FLAIR MR.
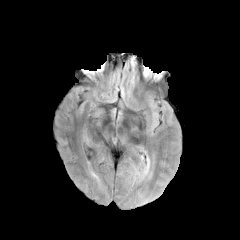
T1-weighted MR.
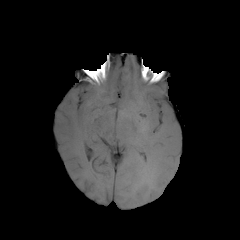
Post-contrast T1-weighted MR.
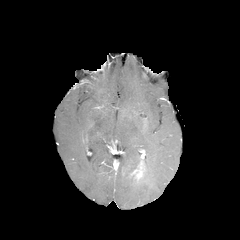
T2-weighted MRI.
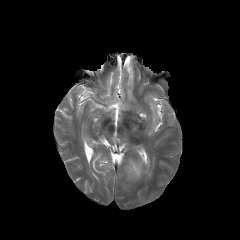
The enhancing tumor is bounded by <box>130,155,144,181</box>. The edema is bounded by <box>144,157,149,173</box>.